FLAIR MR.
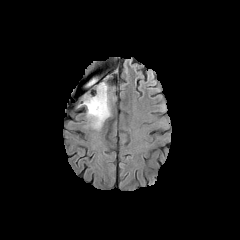
T1-weighted MR.
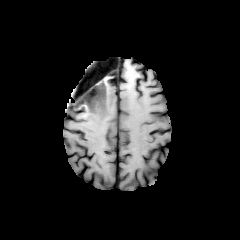
Post-contrast T1-weighted MR.
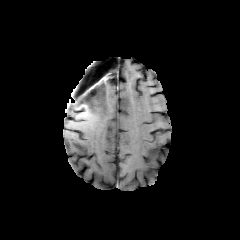
T2-weighted MRI.
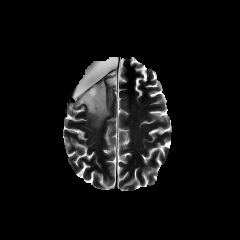
240x240
{
  "edema": [
    "86, 77, 98, 87",
    "81, 82, 113, 129"
  ],
  "non-enhancing_tumor_core": [
    "86, 86, 97, 99"
  ]
}